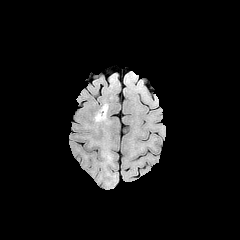
FLAIR magnetic resonance.
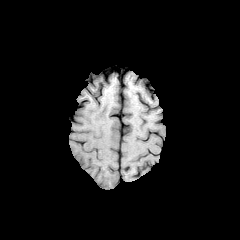
T1-weighted MRI.
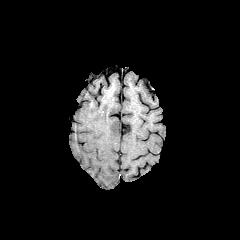
Post-contrast T1-weighted MR image.
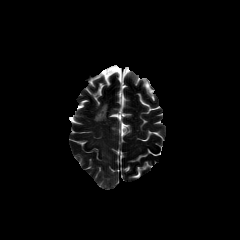
Same slice, T2-weighted MR.
Head | 240x240 px
The edema lies within 97 104 107 120.